Abdomen, CT image, Image size 512x512, Slice 24 of 42

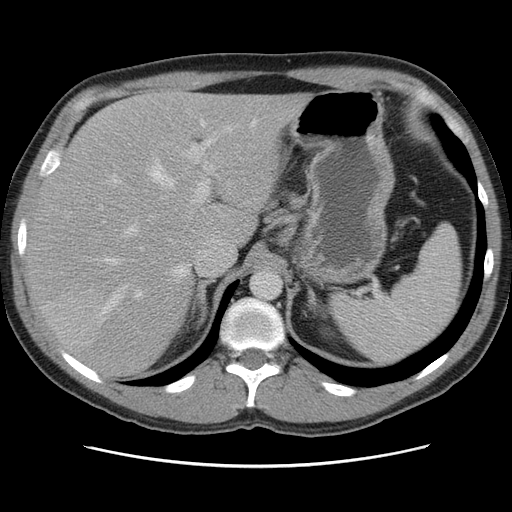
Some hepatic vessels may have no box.
Liver tumor = (left=44, top=291, right=101, bottom=338).
Most prominent 15 of 19 hepatic vessel regions = (left=226, top=127, right=232, bottom=132), (left=126, top=226, right=137, bottom=237), (left=136, top=291, right=141, bottom=297), (left=149, top=159, right=175, bottom=187), (left=204, top=163, right=212, bottom=172), (left=184, top=139, right=214, bottom=163), (left=100, top=205, right=103, bottom=209), (left=193, top=180, right=210, bottom=202), (left=201, top=121, right=205, bottom=125), (left=174, top=264, right=189, bottom=276), (left=252, top=120, right=256, bottom=126), (left=100, top=285, right=127, bottom=320), (left=104, top=258, right=121, bottom=264), (left=212, top=236, right=215, bottom=240), (left=113, top=175, right=119, bottom=186).